CT slice 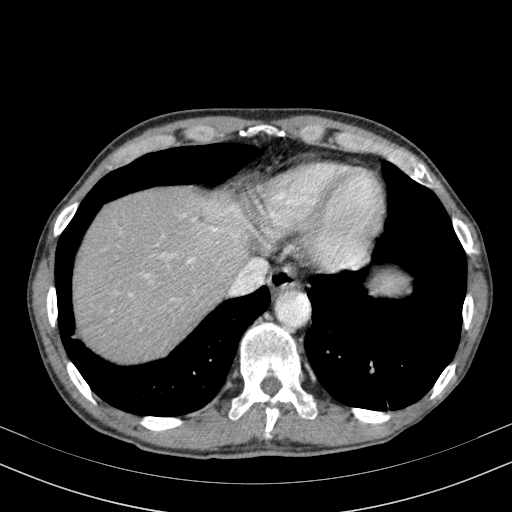

The liver lies within bbox(74, 175, 268, 364).